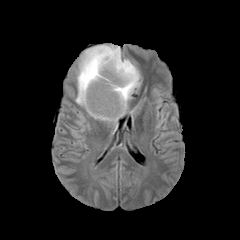
FLAIR magnetic resonance.
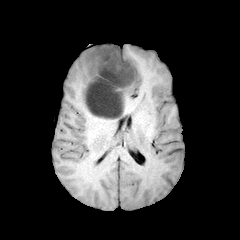
T1-weighted MRI.
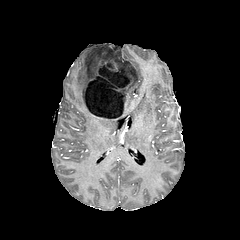
Post-contrast T1-weighted MR image of the same slice.
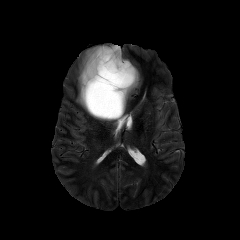
T2-weighted MR.
Head. 240x240.
Segmented structures:
* non-enhancing tumor core: bbox=[81, 46, 134, 119]
* edema: bbox=[115, 45, 140, 115]; bbox=[75, 44, 113, 115]; bbox=[93, 116, 119, 124]